FLAIR magnetic resonance.
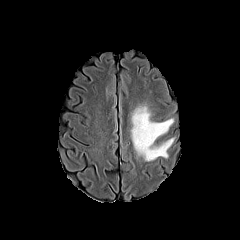
T1-weighted MR.
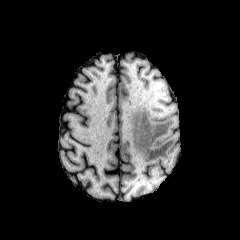
Post-contrast T1-weighted magnetic resonance.
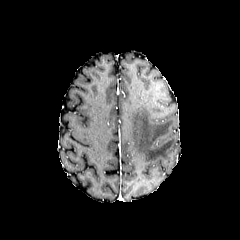
T2-weighted MRI.
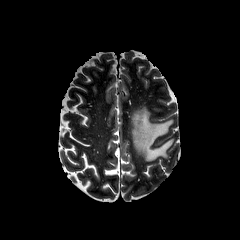
Brain
Edema — rect(130, 106, 173, 161).